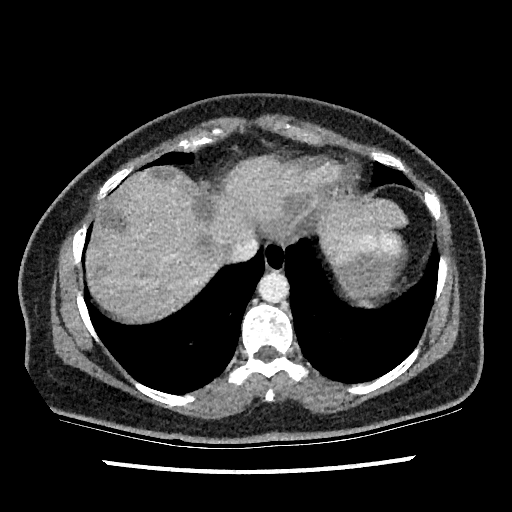

Computed tomography
<segmentation>
  <focal_liver_lesion>95 266 108 277, 151 167 175 179, 99 206 127 230, 285 192 303 214, 191 185 214 221, 197 234 230 259</focal_liver_lesion>
  <liver>86 157 304 319, 319 200 406 243</liver>
</segmentation>